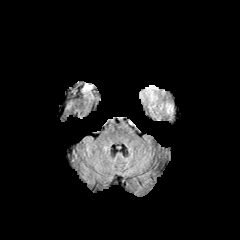
FLAIR MR image.
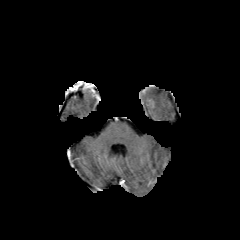
T1-weighted magnetic resonance.
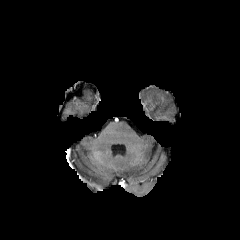
Same slice, post-contrast T1-weighted MRI.
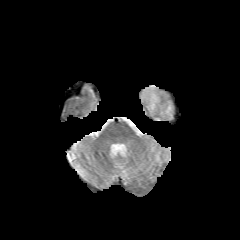
T2-weighted MR of the same slice.
Image size 240x240. Brain.
<segmentation>
  <edema>rect(145, 85, 172, 115)</edema>
</segmentation>